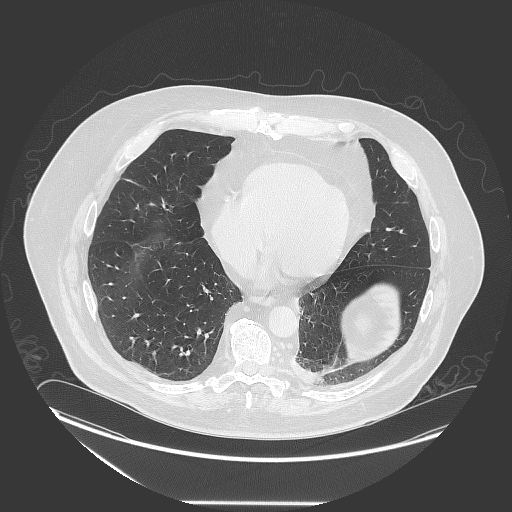

Chest | CT scan slice
The lung tumor appears at 291:353:350:386.